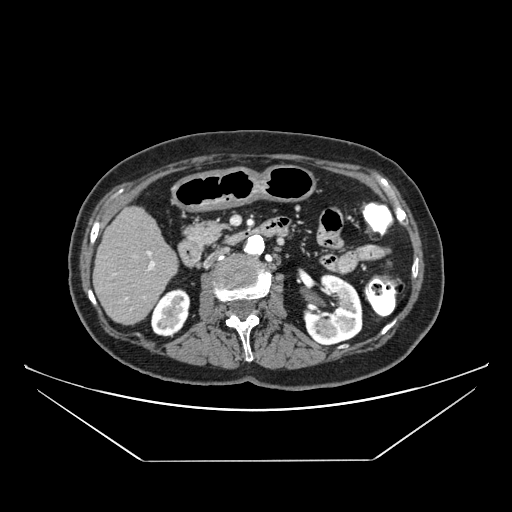 CT slice

<segmentation>
  <pancreas>box=[180, 218, 232, 250]</pancreas>
</segmentation>